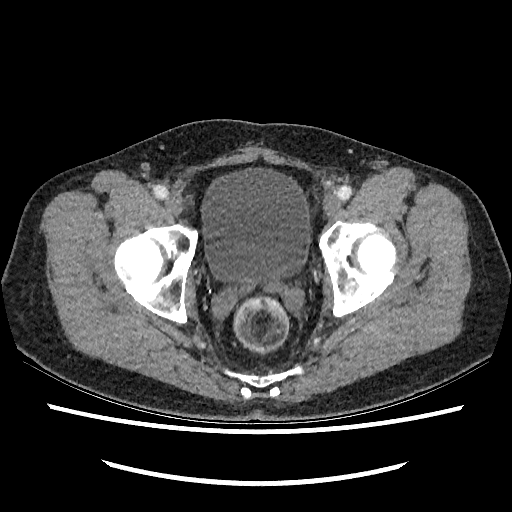

CT slice. Image size 512x512. Lower abdomen. Urinary bladder — [201, 167, 311, 283].